Slice 35 of 40. Liver. CT scan slice. 512x512.
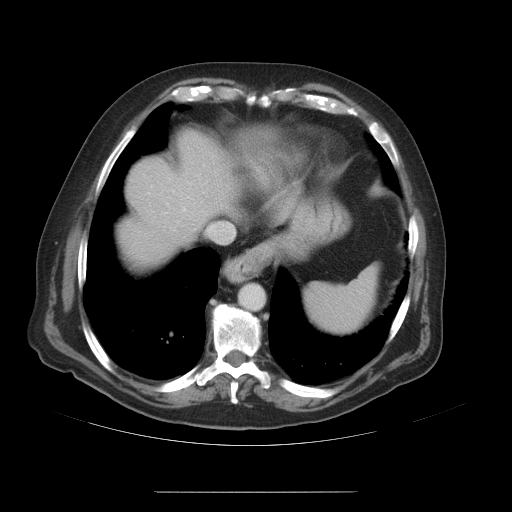 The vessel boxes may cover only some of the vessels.
The hepatic vessel is bounded by [183,208,185,210].